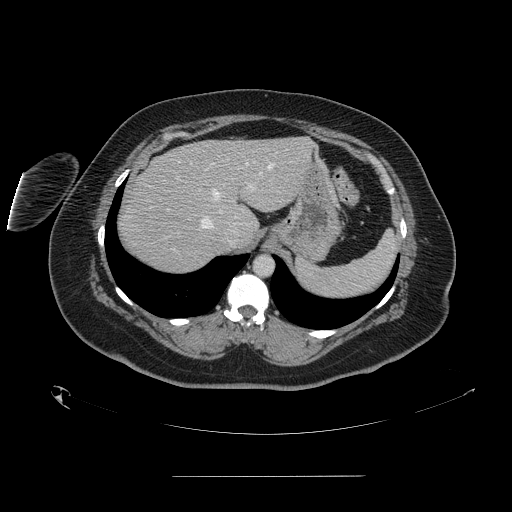
Computed tomography.

Spleen: bounding box (296, 229, 398, 299).